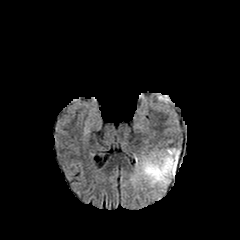
FLAIR MRI.
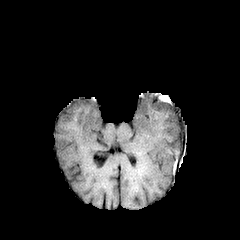
T1-weighted MRI.
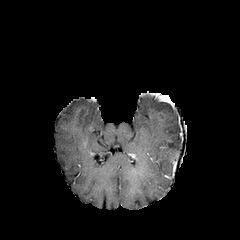
Post-contrast T1-weighted MRI.
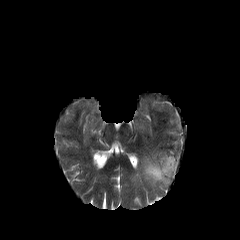
T2-weighted MR image.
Image size 240x240, Head
The edema appears at 142:148:179:185.